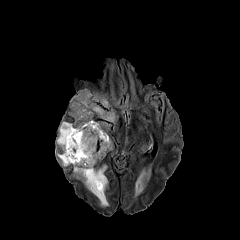
FLAIR MR.
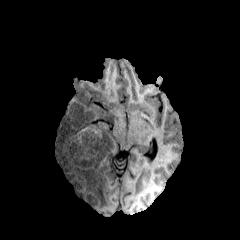
T1-weighted MR.
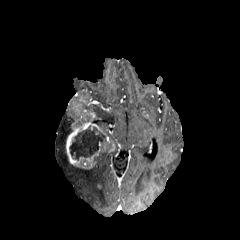
Post-contrast T1-weighted MR of the same slice.
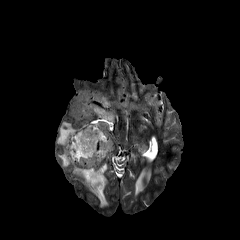
T2-weighted MR image of the same slice.
2 non-enhancing tumor core regions are bounded by 62:112:73:132, 69:127:104:159. 5 edema regions are located at 55:120:69:168, 72:164:108:207, 98:121:112:128, 80:88:92:97, 85:103:118:124. The enhancing tumor is located at 65:94:115:169.